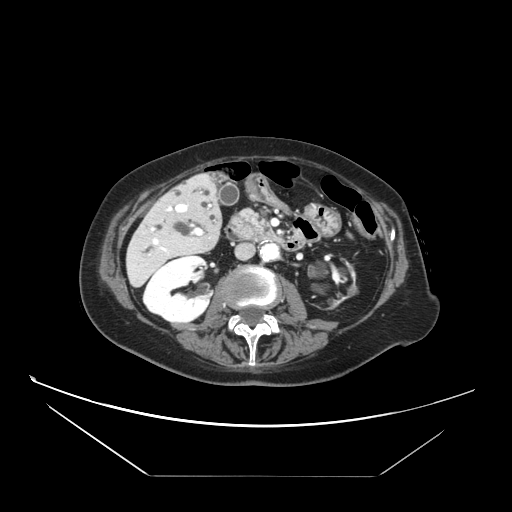
CT image.

{
  "pancreatic_tumor": [
    "[x1=250, y1=216, x2=260, y2=230]"
  ],
  "pancreas": [
    "[x1=243, y1=210, x2=276, y2=239]"
  ]
}